FLAIR MR.
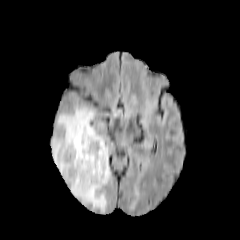
T1-weighted MR image.
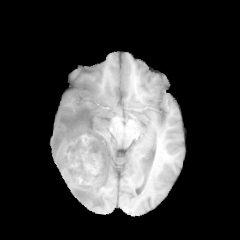
Post-contrast T1-weighted magnetic resonance.
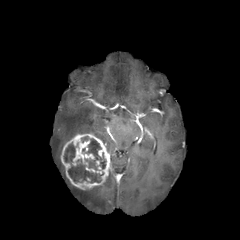
T2-weighted magnetic resonance.
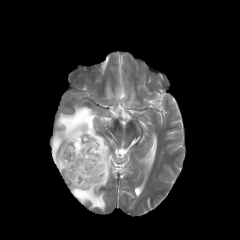
Brain.
Edema — region(51, 105, 111, 212).
Enhancing tumor — region(61, 133, 110, 190).
Non-enhancing tumor core — region(84, 159, 97, 170); region(87, 138, 106, 169); region(63, 142, 103, 183).